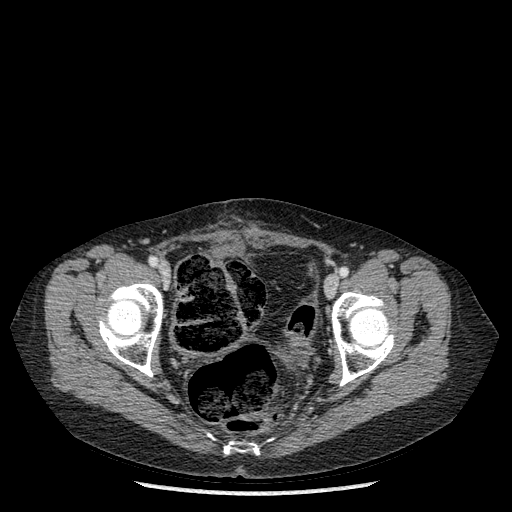 Image size 512x512; CT scan slice

Segmented structures:
- bone: {"x1": 331, "y1": 290, "x2": 395, "y2": 386}, {"x1": 98, "y1": 281, "x2": 162, "y2": 377}, {"x1": 223, "y1": 441, "x2": 259, "y2": 455}